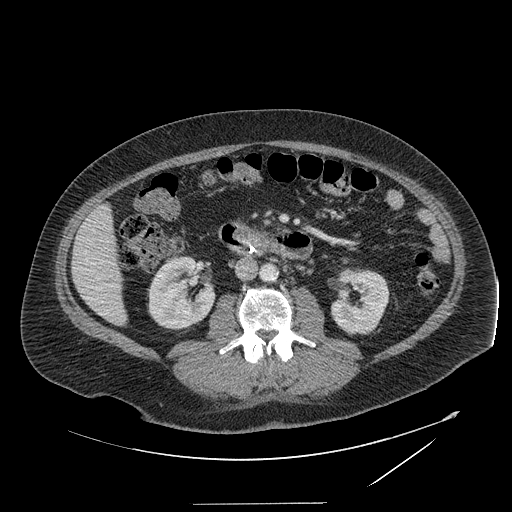 CT; Abdomen

The pancreas is bounded by rect(236, 228, 255, 243). The pancreatic tumor is bounded by rect(249, 232, 263, 246).